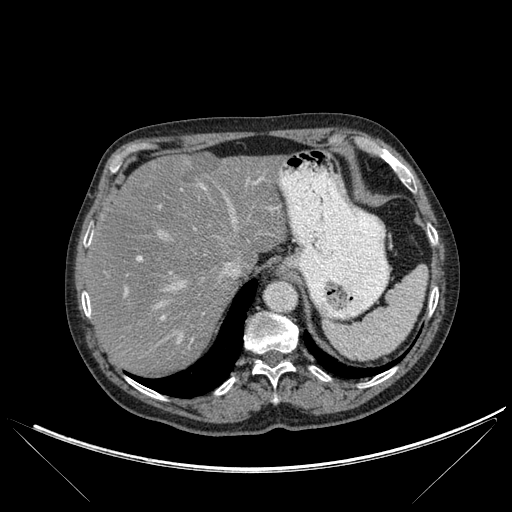 CT slice
bone: rect(244, 312, 298, 353); rect(215, 378, 235, 394); rect(380, 150, 416, 191); rect(84, 231, 92, 245); rect(429, 288, 438, 314); rect(252, 360, 295, 386); rect(427, 224, 437, 243); rect(126, 377, 164, 399); rect(82, 292, 90, 316); rect(361, 368, 396, 387); rect(309, 366, 330, 381) | liver: rect(87, 153, 289, 378) | hepatic lesion: rect(183, 154, 220, 180) | lung: rect(129, 279, 257, 397); rect(304, 332, 402, 378)